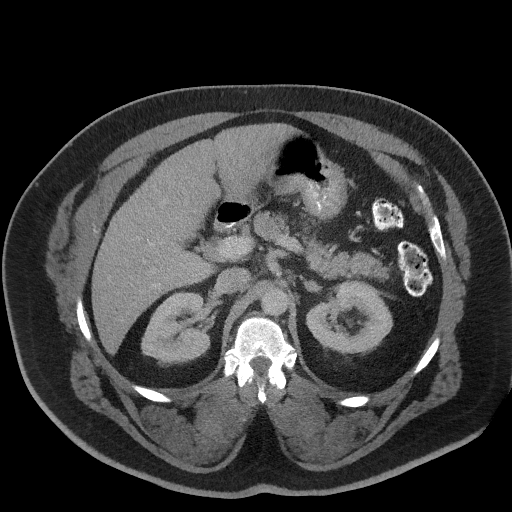

CT image

Pancreatic tumor: bounding box rect(354, 255, 386, 276).
Pancreas: bounding box rect(254, 211, 389, 279).